Brain | Slice 63 of 155
FLAIR MRI.
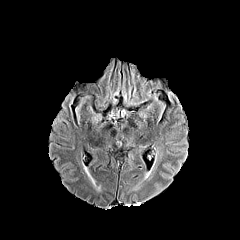
T1-weighted MRI.
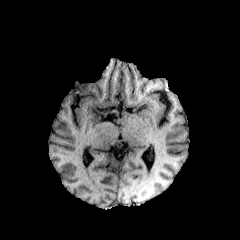
Post-contrast T1-weighted MR.
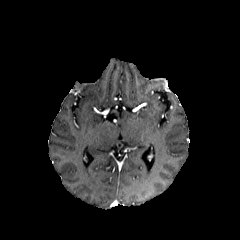
T2-weighted magnetic resonance.
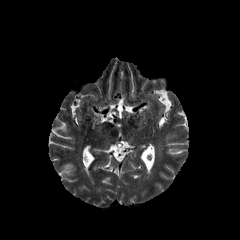
edema: box=[145, 147, 158, 178]